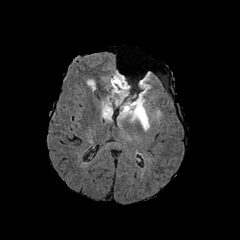
FLAIR MR.
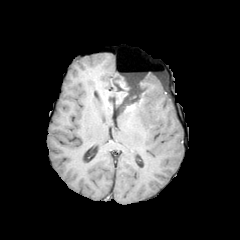
T1-weighted MR.
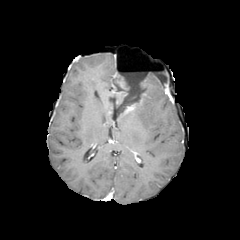
Post-contrast T1-weighted magnetic resonance.
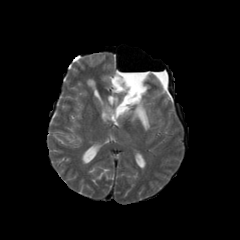
T2-weighted MRI of the same slice.
non-enhancing tumor core: <bbox>112, 74, 144, 113</bbox> | edema: <bbox>118, 74, 155, 130</bbox>, <bbox>103, 77, 125, 106</bbox>, <bbox>101, 100, 111, 120</bbox> | enhancing tumor: <bbox>125, 104, 135, 112</bbox>